Slice index 26, Computed tomography 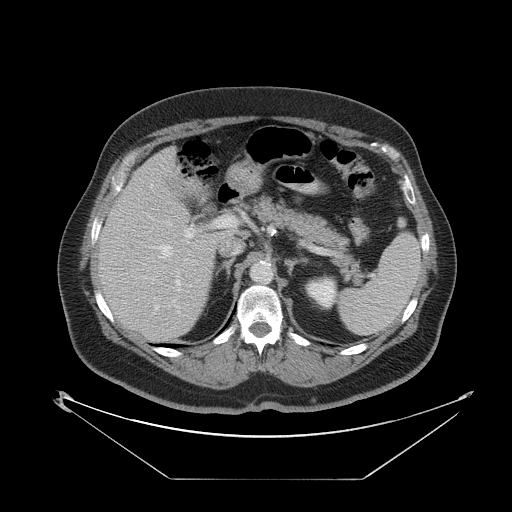 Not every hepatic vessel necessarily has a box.
Segmented structures:
* hepatic vessel: [x1=154, y1=297, x2=157, y2=301], [x1=154, y1=304, x2=159, y2=309], [x1=217, y1=219, x2=224, y2=226], [x1=175, y1=280, x2=180, y2=290], [x1=184, y1=228, x2=193, y2=238], [x1=195, y1=279, x2=198, y2=281], [x1=159, y1=246, x2=171, y2=258], [x1=177, y1=271, x2=178, y2=273], [x1=184, y1=258, x2=187, y2=260]